CT scan slice; 512x512 px

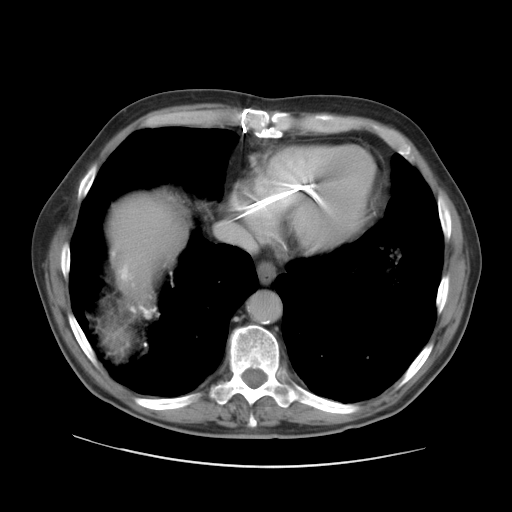
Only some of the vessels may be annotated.
{
  "hepatic_vessel": [
    "122, 262, 130, 279"
  ]
}